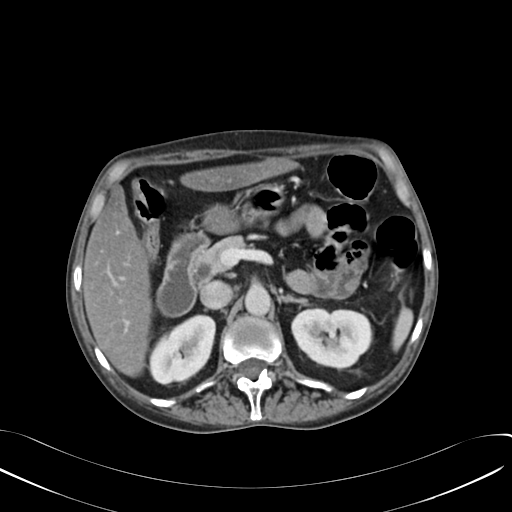

512x512 | CT

2 kidney regions appear at 151 316 214 382, 292 309 369 366. 2 liver regions are located at 183 158 299 191, 84 185 151 373.